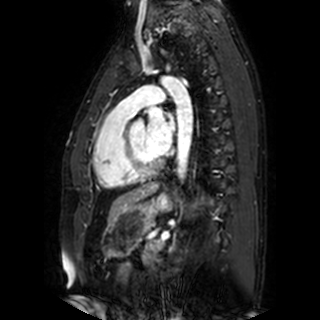

MR.
left atrium: [145,108,176,154]